Slice 133/722. 512x512. CT scan slice.
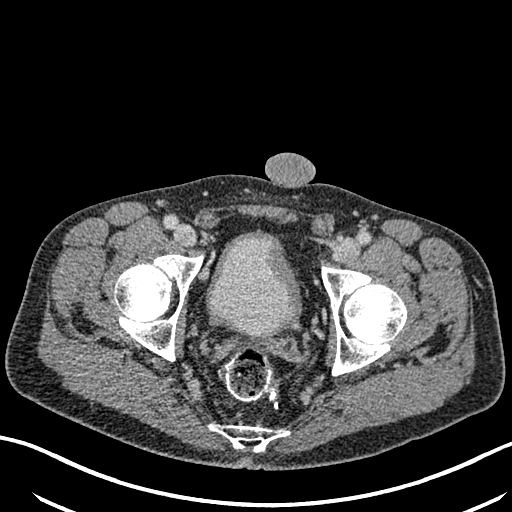
Segmented structures:
- urinary bladder: {"x1": 210, "y1": 234, "x2": 295, "y2": 334}